Slice 56 of 105 | Image size 512x512 | CT scan slice | Abdomen

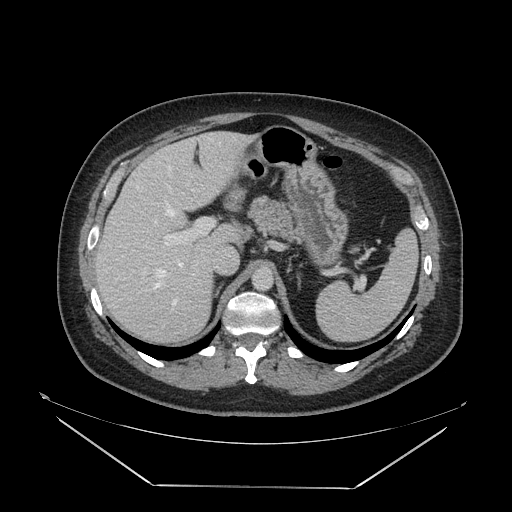 pancreas: bbox=[250, 197, 298, 239]